Head.
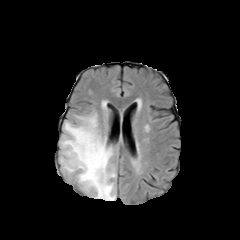
FLAIR MR image.
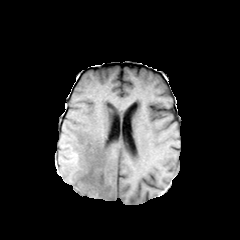
T1-weighted MR.
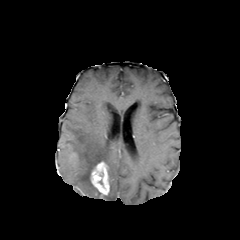
Post-contrast T1-weighted MR image.
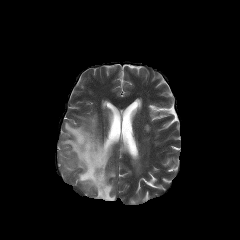
Same slice, T2-weighted MRI.
Enhancing tumor = box=[90, 161, 109, 195].
Edema = box=[59, 113, 116, 200].